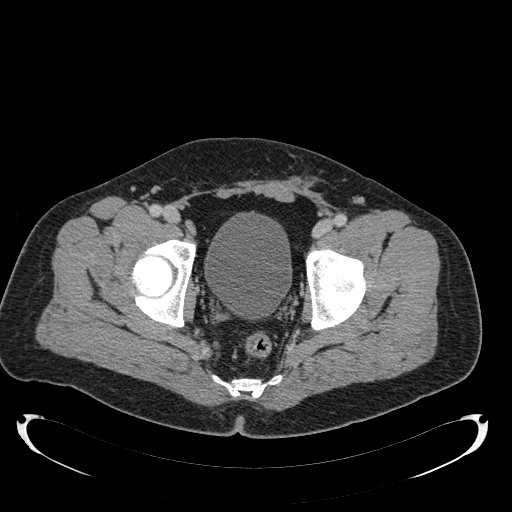
CT image; 512x512 px

Annotated regions:
- urinary bladder: (x1=205, y1=212, x2=291, y2=319)